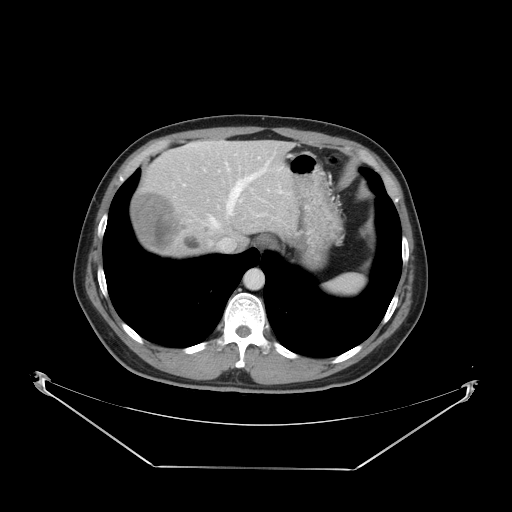

CT slice

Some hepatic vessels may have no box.
liver_tumor:
  - <box>133,191,179,249</box>
hepatic_vessel:
  - <box>226,174,257,216</box>
  - <box>208,216,220,228</box>